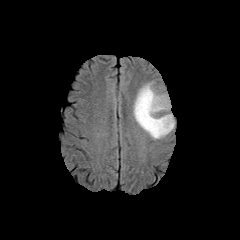
FLAIR MR.
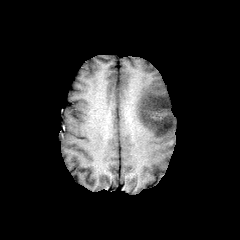
T1-weighted MRI.
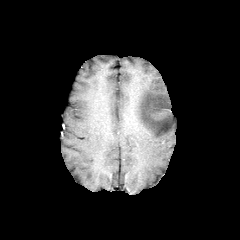
Post-contrast T1-weighted MRI.
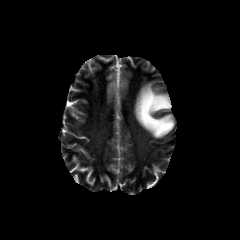
T2-weighted MR image.
Brain.
Edema: [x1=133, y1=81, x2=175, y2=140].